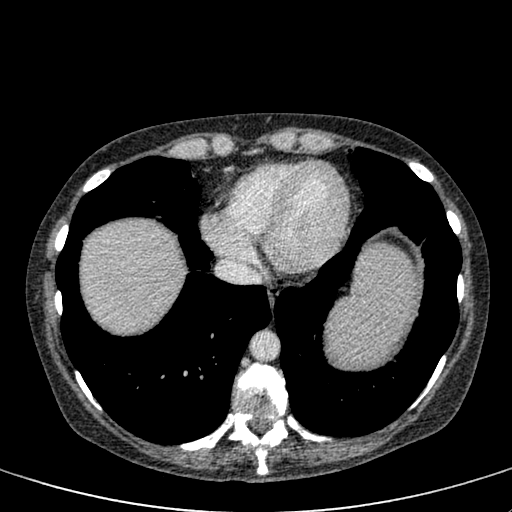
CT slice

The liver appears at box(80, 221, 182, 331).